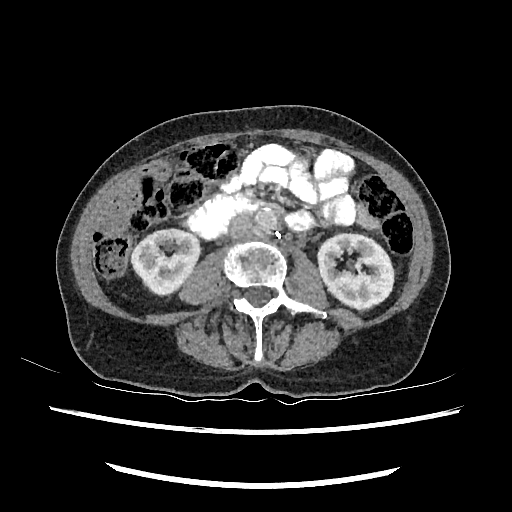
Abdomen; CT image
<segmentation>
  <kidney>132, 228, 199, 293; 318, 232, 393, 308</kidney>
</segmentation>